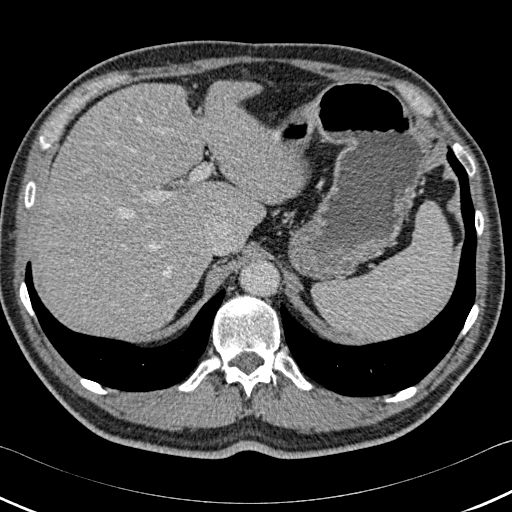

CT image, Abdomen
Lung = {"x1": 279, "y1": 146, "x2": 476, "y2": 396}, {"x1": 25, "y1": 261, "x2": 225, "y2": 391}.
Liver = {"x1": 39, "y1": 80, "x2": 304, "y2": 339}.
Bone = {"x1": 453, "y1": 143, "x2": 475, "y2": 176}, {"x1": 178, "y1": 357, "x2": 220, "y2": 391}, {"x1": 462, "y1": 305, "x2": 478, "y2": 334}, {"x1": 20, "y1": 282, "x2": 33, "y2": 315}, {"x1": 475, "y1": 210, "x2": 483, "y2": 234}, {"x1": 40, "y1": 136, "x2": 50, "y2": 148}, {"x1": 213, "y1": 296, "x2": 311, "y2": 396}, {"x1": 25, "y1": 181, "x2": 35, "y2": 207}, {"x1": 386, "y1": 387, "x2": 416, "y2": 402}, {"x1": 80, "y1": 379, "x2": 106, "y2": 394}.